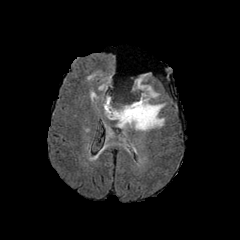
FLAIR MRI.
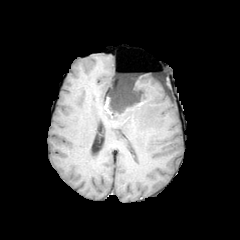
Same slice, T1-weighted magnetic resonance.
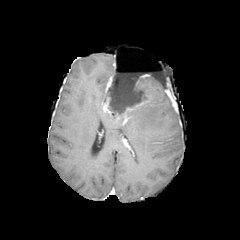
Post-contrast T1-weighted MRI of the same slice.
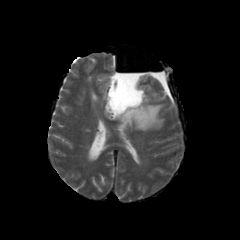
T2-weighted MR image.
non-enhancing tumor core: rect(105, 78, 143, 124) | edema: rect(117, 75, 165, 134); rect(90, 89, 98, 102); rect(88, 73, 110, 105)